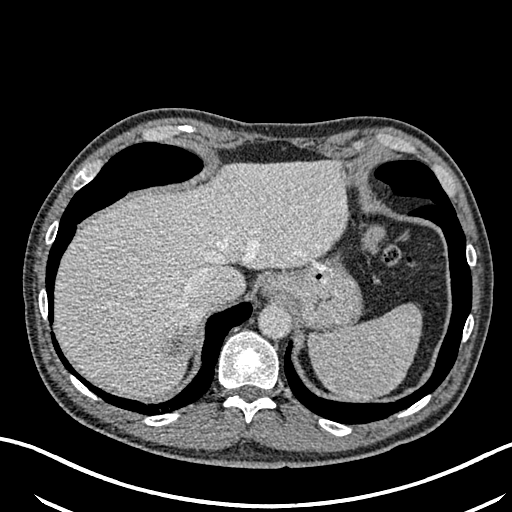
CT scan slice, Abdomen

Hepatic lesion: bounding box <bbox>163, 329, 187, 357</bbox>.
Liver: bounding box <bbox>56, 161, 343, 395</bbox>.